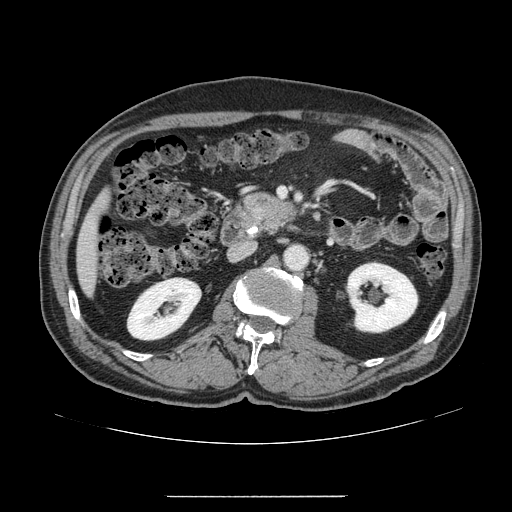

CT

pancreas:
  - x1=242 y1=191 x2=299 y2=237
pancreatic_tumor:
  - x1=243 y1=193 x2=296 y2=231